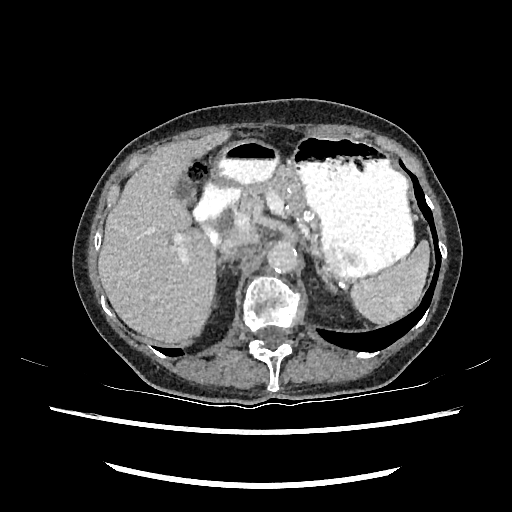
CT slice. 512x512.
The kidney is located at 208 302 217 312. The liver is at 99 131 228 341.